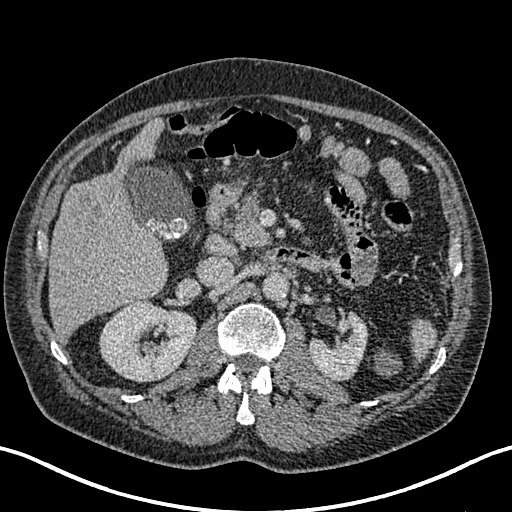
512x512 px, CT image
liver: box(48, 120, 168, 340) | focal liver lesion: box(73, 190, 101, 221) | kidney: box(310, 314, 366, 379); box(101, 302, 195, 381)